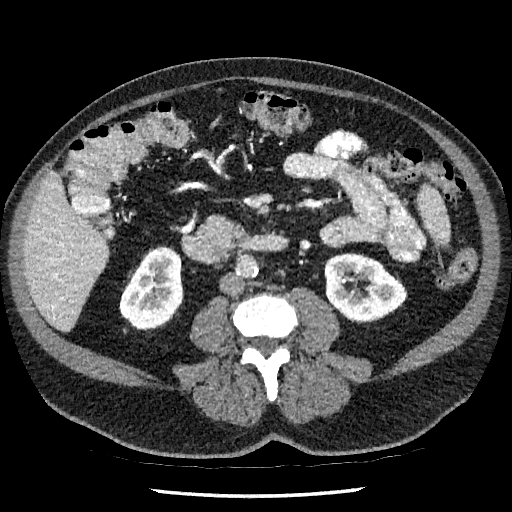

CT; Liver; 512x512 px

2 kidney regions are bounded by bbox=[120, 250, 181, 328]; bbox=[325, 254, 405, 320]. The liver appears at bbox=[23, 171, 107, 331].